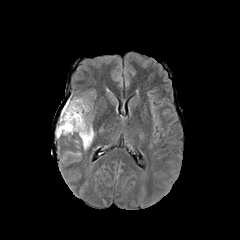
FLAIR magnetic resonance.
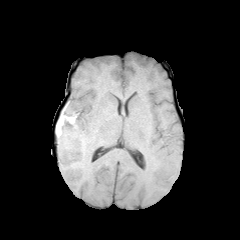
Same slice, T1-weighted MR image.
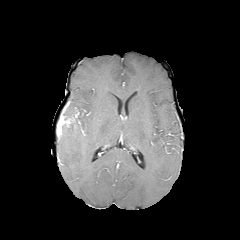
Same slice, post-contrast T1-weighted magnetic resonance.
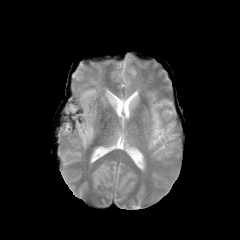
T2-weighted MR image.
Brain
Edema at box=[61, 93, 94, 150].
Non-enhancing tumor core at box=[57, 123, 69, 134]; box=[61, 110, 83, 128].